Field of view 360x360 mm | CT scan slice | Liver

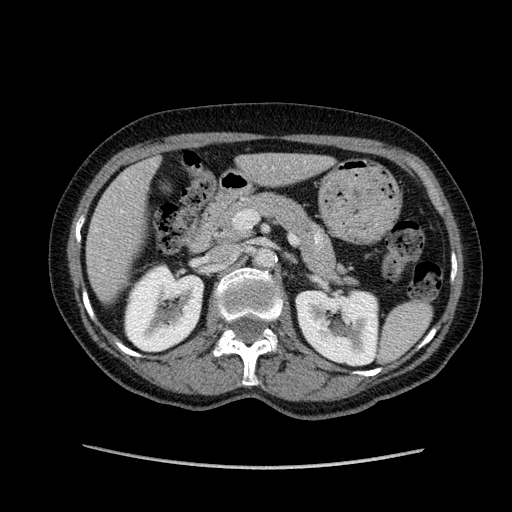

Kidney = x1=126, y1=267, x2=202, y2=350; x1=296, y1=291, x2=376, y2=365.
Liver = x1=86, y1=160, x2=155, y2=297; x1=241, y1=152, x2=326, y2=184.